Slice 81 of 117; CT scan slice 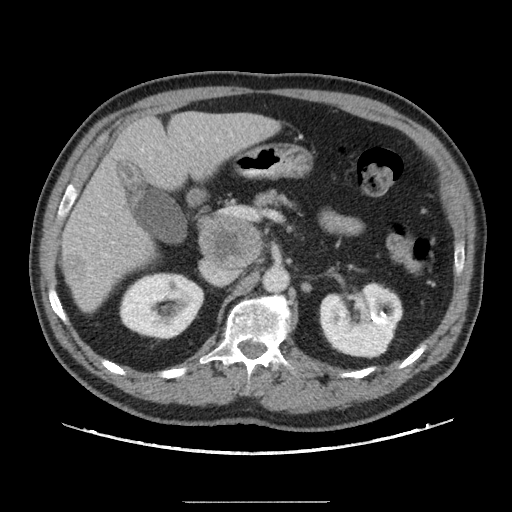

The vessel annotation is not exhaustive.
Findings:
- liver tumor: {"x1": 64, "y1": 250, "x2": 91, "y2": 284}